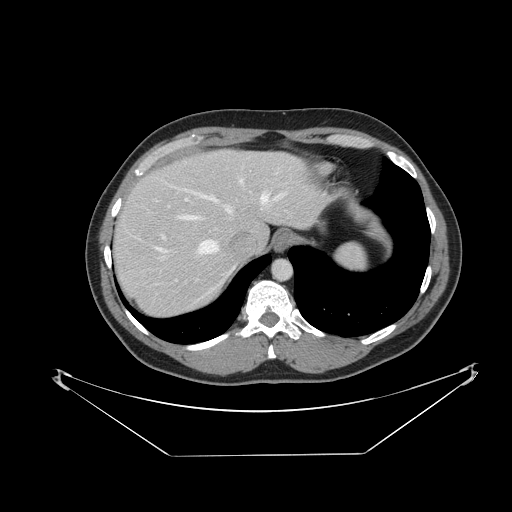 Computed tomography
<segmentation>
  <spleen>rect(336, 243, 367, 272)</spleen>
</segmentation>